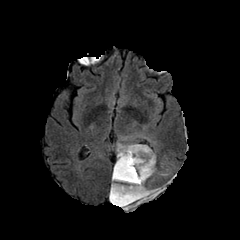
FLAIR MR image.
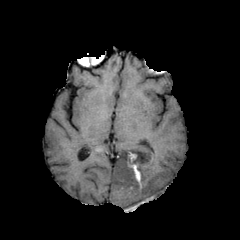
Same slice, T1-weighted MR image.
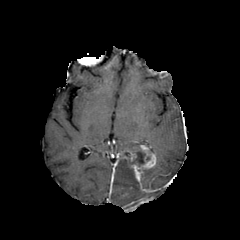
Same slice, post-contrast T1-weighted MR.
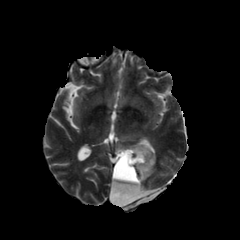
T2-weighted MR image.
Image size 240x240. Head.
Findings:
• non-enhancing tumor core: x1=110 y1=148 x2=160 y2=209
• enhancing tumor: x1=144 y1=154 x2=153 y2=167, x1=131 y1=164 x2=141 y2=183, x1=112 y1=151 x2=123 y2=181
• edema: x1=116 y1=144 x2=139 y2=151, x1=142 y1=166 x2=164 y2=197, x1=114 y1=182 x2=140 y2=195